CT slice. Liver. 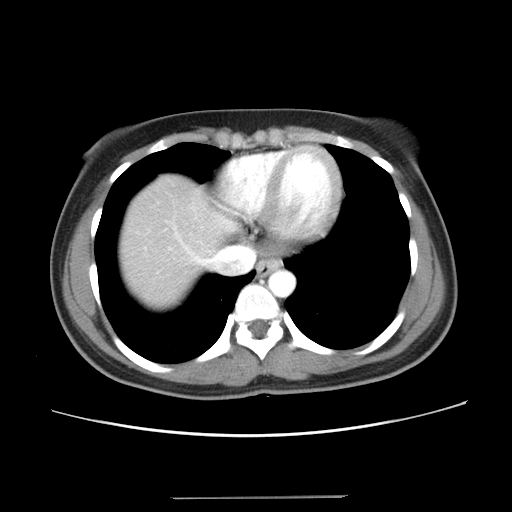 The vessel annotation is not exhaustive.
Hepatic vessel: bounding box 175, 228, 193, 254.